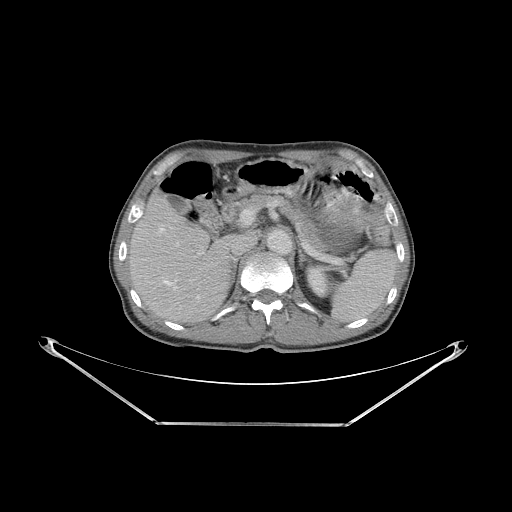
CT image.
10 bone regions are bounded by bbox(241, 253, 292, 294); bbox(348, 319, 366, 327); bbox(251, 298, 285, 323); bbox(397, 244, 403, 261); bbox(131, 290, 140, 306); bbox(388, 288, 396, 303); bbox(165, 322, 183, 329); bbox(119, 242, 126, 260); bbox(387, 210, 396, 221); bbox(128, 206, 140, 221). 2 liver regions are located at bbox(245, 232, 256, 244); bbox(130, 187, 232, 321). The kidney lies within bbox(309, 268, 325, 294).